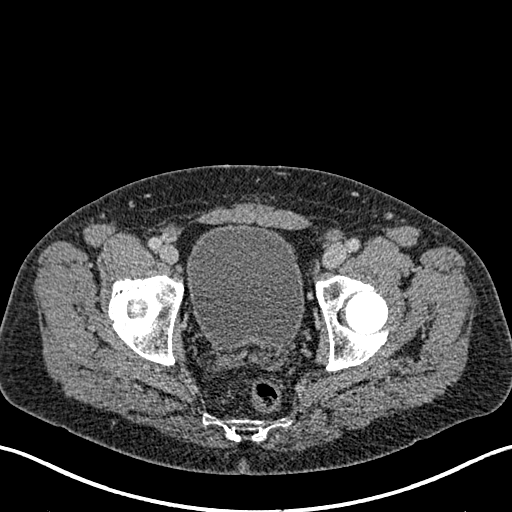
512x512 | CT image

urinary_bladder:
  - 187 222 304 346